FLAIR MR image.
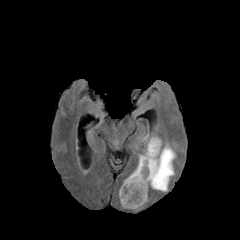
T1-weighted MR image.
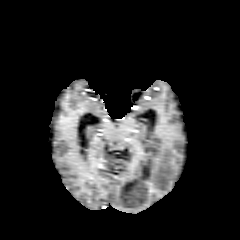
Post-contrast T1-weighted MR image.
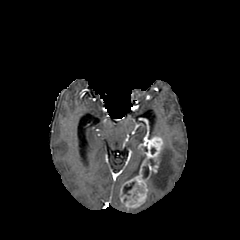
T2-weighted MR.
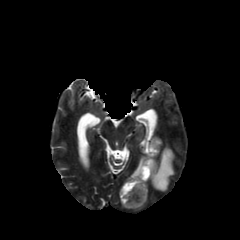
3 non-enhancing tumor core regions are bounded by <bbox>142, 166, 148, 178</bbox>, <bbox>138, 144, 147, 152</bbox>, <bbox>123, 183, 134, 195</bbox>. 2 edema regions are bounded by <bbox>149, 144, 175, 191</bbox>, <bbox>124, 153, 145, 182</bbox>. The enhancing tumor is at <bbox>119, 137, 162, 209</bbox>.